Field of view 240 mm wide, 1.00 mm slice spacing. 240x240 px. Head.
FLAIR MRI.
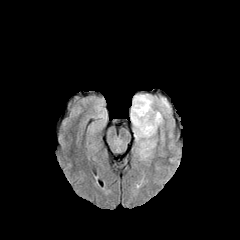
T1-weighted MR image.
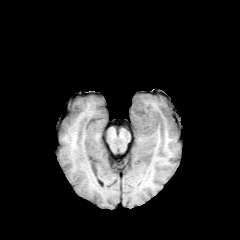
Post-contrast T1-weighted magnetic resonance.
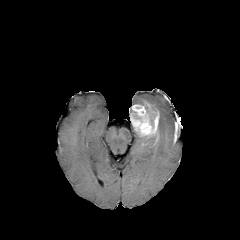
T2-weighted MR.
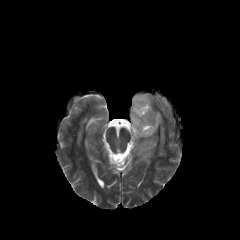
{
  "enhancing_tumor": [
    "left=129, top=105, right=158, bottom=136"
  ],
  "non-enhancing_tumor_core": [
    "left=135, top=100, right=158, bottom=126"
  ],
  "edema": [
    "left=132, top=94, right=171, bottom=126",
    "left=134, top=132, right=157, bottom=160"
  ]
}